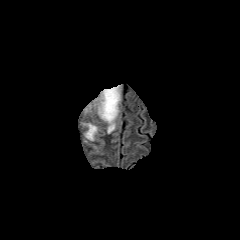
FLAIR MR.
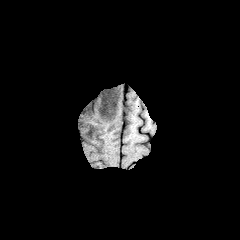
T1-weighted MRI.
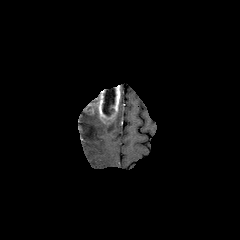
Same slice, post-contrast T1-weighted MR image.
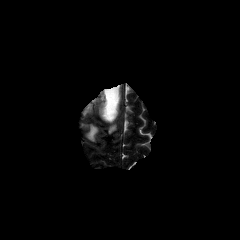
T2-weighted MR.
Head.
Enhancing tumor at bbox=[83, 85, 120, 123].
Non-enhancing tumor core at bbox=[103, 87, 115, 116].
Edema at bbox=[107, 100, 120, 134]; bbox=[81, 122, 100, 141].